Abdomen | Image width 500 mm | Computed tomography
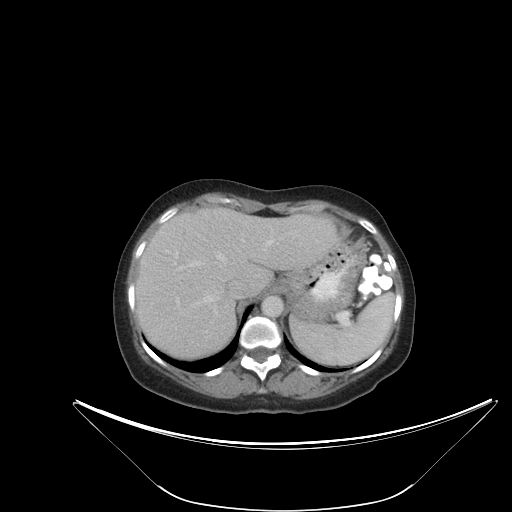

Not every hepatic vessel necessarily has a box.
{
  "hepatic_vessel": [
    "bbox=[219, 254, 227, 263]",
    "bbox=[192, 295, 218, 305]",
    "bbox=[267, 241, 272, 244]",
    "bbox=[177, 298, 178, 301]",
    "bbox=[236, 283, 239, 286]"
  ]
}